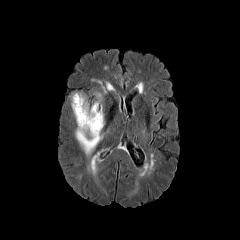
FLAIR MRI.
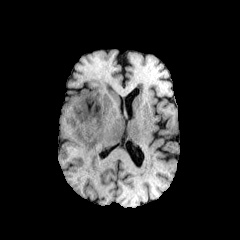
T1-weighted MRI.
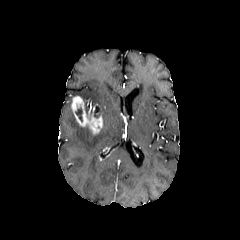
Same slice, post-contrast T1-weighted MR image.
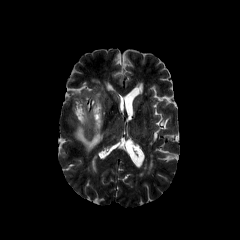
T2-weighted MR image.
Image size 240x240. Head.
Segmented structures:
- edema: 75, 123, 102, 152
- non-enhancing tumor core: 76, 107, 83, 121; 93, 107, 101, 119
- enhancing tumor: 88, 103, 102, 135; 71, 96, 87, 127